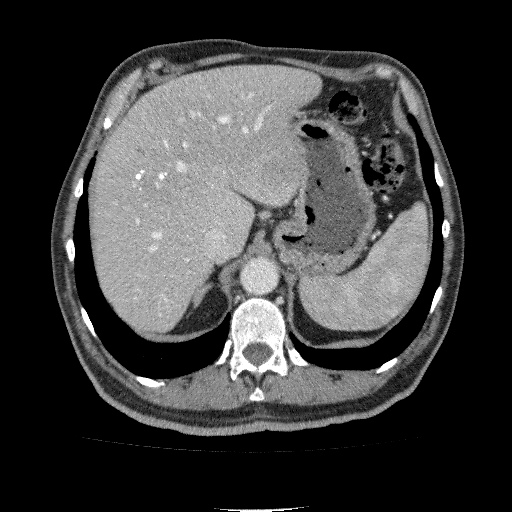

Abdomen. CT image. hepatic lesion: x1=260 y1=153 x2=300 y2=190 | liver: x1=91 y1=67 x2=321 y2=336